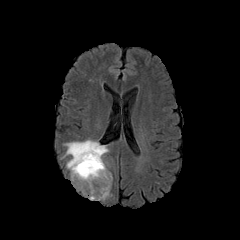
FLAIR MR.
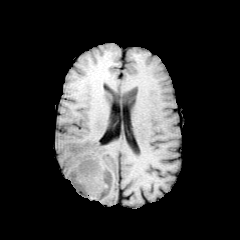
T1-weighted magnetic resonance.
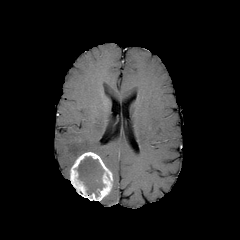
Post-contrast T1-weighted MR.
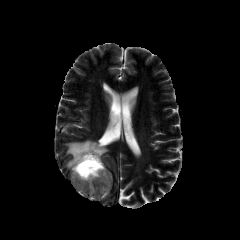
T2-weighted MR image.
Brain. 240x240 px.
Segmented structures:
• edema: l=63, t=139, r=109, b=169
• non-enhancing tumor core: l=76, t=156, r=104, b=194
• enhancing tumor: l=70, t=152, r=112, b=200